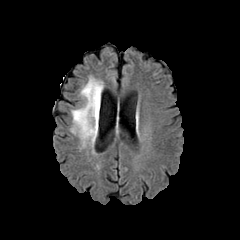
FLAIR MR.
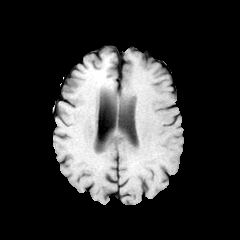
T1-weighted magnetic resonance.
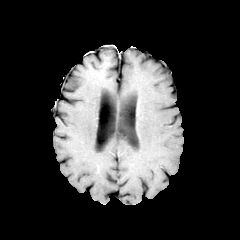
Post-contrast T1-weighted MR image of the same slice.
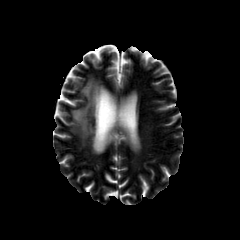
Same slice, T2-weighted magnetic resonance.
Head
Annotated regions:
* edema: [70, 76, 103, 146]